CT image; Abdomen 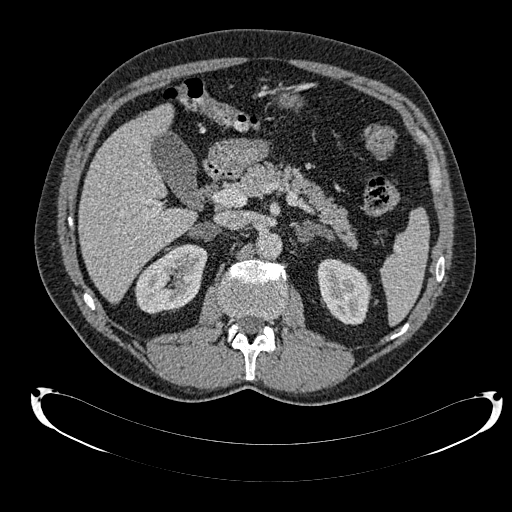

Segmented structures:
- liver: box=[79, 105, 195, 302]
- kidney: box=[318, 259, 369, 323]; box=[136, 245, 206, 312]